Slice 87/155 | Head | Field of view 240 mm wide, 1.00 mm slice spacing
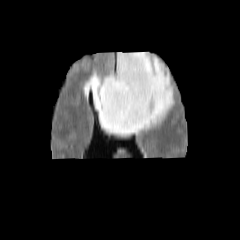
FLAIR MR image.
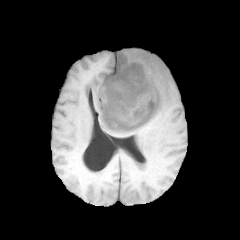
T1-weighted MRI.
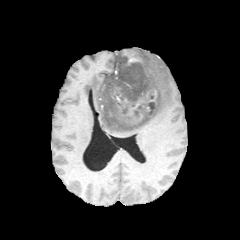
Same slice, post-contrast T1-weighted magnetic resonance.
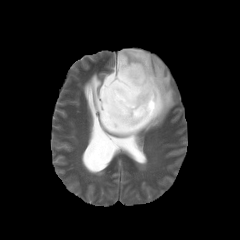
Same slice, T2-weighted MR.
Enhancing tumor: [125, 52, 139, 62].
Edema: [90, 51, 176, 136].
Non-enhancing tumor core: [108, 48, 158, 127].